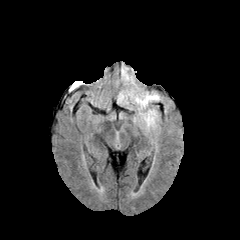
FLAIR MR.
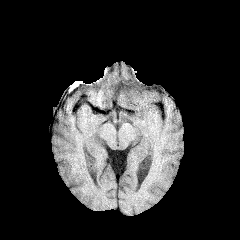
T1-weighted MR.
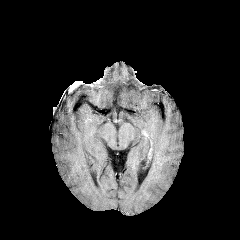
Post-contrast T1-weighted MRI.
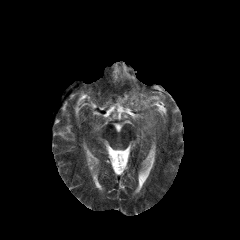
T2-weighted MRI of the same slice.
Brain
2 edema regions are located at <bbox>135, 94, 159, 108</bbox>, <bbox>140, 110, 154, 127</bbox>.